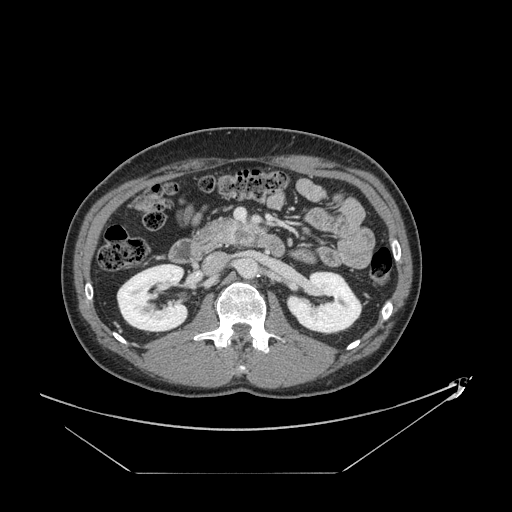 CT
The pancreas is at 197, 219, 262, 250. The pancreatic tumor is located at 234, 229, 249, 240.